Brain
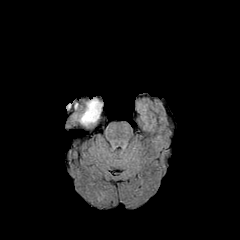
FLAIR magnetic resonance.
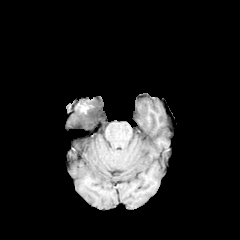
T1-weighted magnetic resonance.
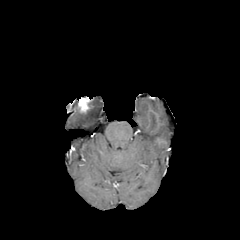
Same slice, post-contrast T1-weighted magnetic resonance.
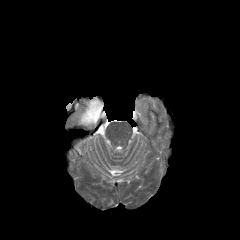
Same slice, T2-weighted MR image.
edema:
  - bbox=[90, 98, 101, 113]
  - bbox=[75, 103, 99, 125]
non-enhancing_tumor_core:
  - bbox=[81, 100, 99, 119]